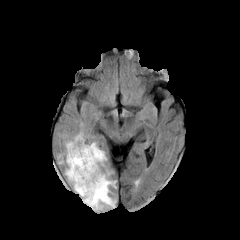
FLAIR MRI.
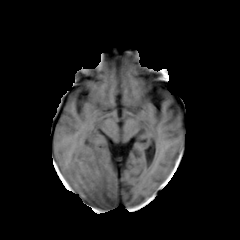
T1-weighted MR.
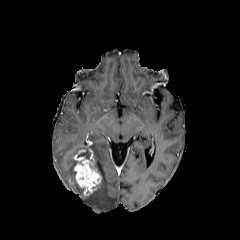
Same slice, post-contrast T1-weighted MRI.
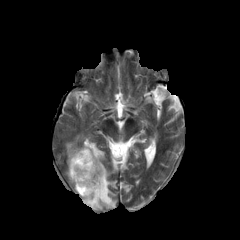
T2-weighted magnetic resonance.
Brain
The non-enhancing tumor core appears at bbox=[79, 149, 90, 158]. The edema appears at bbox=[64, 133, 116, 210]. The enhancing tumor lies within bbox=[72, 138, 101, 197].